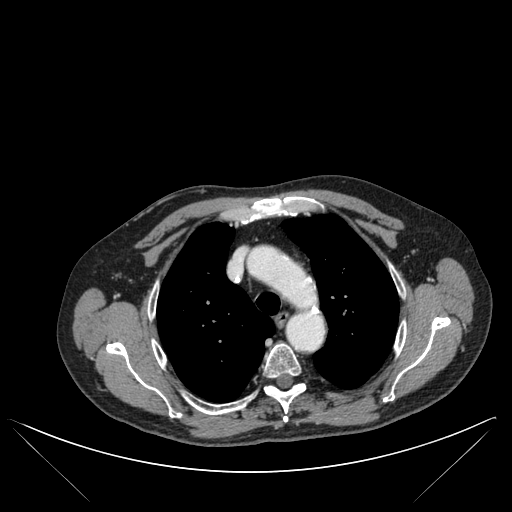

CT scan slice, Chest
{"bone": ["(x1=264, y1=383, x2=305, y2=412)", "(x1=152, y1=339, x2=166, y2=368)", "(x1=394, y1=321, x2=406, y2=354)", "(x1=391, y1=267, x2=402, y2=293)", "(x1=383, y1=317, x2=450, y2=401)", "(x1=148, y1=288, x2=157, y2=318)", "(x1=106, y1=342, x2=181, y2=417)", "(x1=187, y1=397, x2=251, y2=414)", "(x1=264, y1=343, x2=300, y2=377)", "(x1=242, y1=196, x2=318, y2=223)"], "lung": ["(x1=157, y1=222, x2=279, y2=402)", "(x1=282, y1=214, x2=398, y2=388)"]}